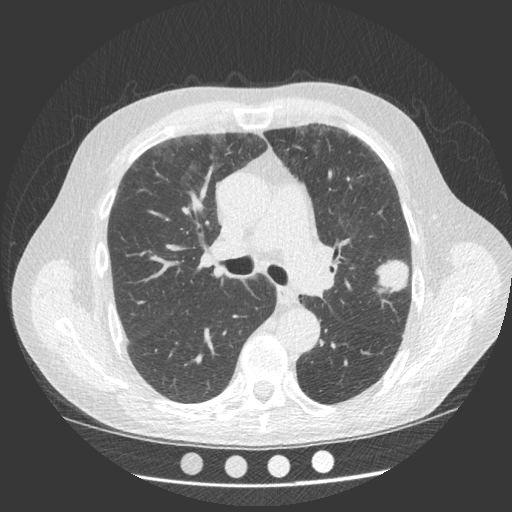
Computed tomography. Thorax. <segmentation>
  <lung_tumor>box(373, 259, 408, 299)</lung_tumor>
</segmentation>